Abdomen | Computed tomography | Slice index 341
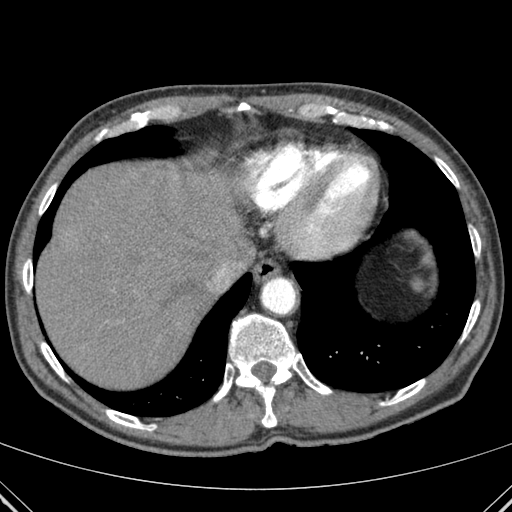 The liver appears at {"x1": 35, "y1": 163, "x2": 246, "y2": 389}. 3 lung regions appear at {"x1": 36, "y1": 126, "x2": 181, "y2": 258}, {"x1": 293, "y1": 128, "x2": 475, "y2": 392}, {"x1": 61, "y1": 273, "x2": 251, "y2": 416}. 12 bone regions appear at {"x1": 39, "y1": 184, "x2": 56, "y2": 214}, {"x1": 213, "y1": 314, "x2": 331, "y2": 427}, {"x1": 461, "y1": 300, "x2": 479, "y2": 340}, {"x1": 22, "y1": 259, "x2": 32, "y2": 292}, {"x1": 379, "y1": 121, "x2": 392, "y2": 129}, {"x1": 106, "y1": 410, "x2": 156, "y2": 430}, {"x1": 470, "y1": 228, "x2": 480, "y2": 255}, {"x1": 41, "y1": 342, "x2": 65, "y2": 379}, {"x1": 382, "y1": 379, "x2": 425, "y2": 405}, {"x1": 95, "y1": 130, "x2": 105, "y2": 140}, {"x1": 435, "y1": 157, "x2": 459, "y2": 187}, {"x1": 237, "y1": 102, "x2": 249, "y2": 110}.